240x240 px; Brain
FLAIR MRI.
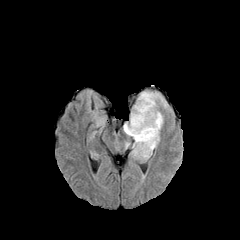
T1-weighted MR image.
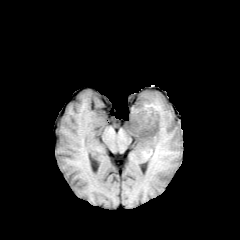
Post-contrast T1-weighted MR.
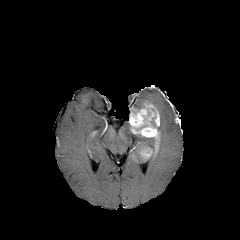
T2-weighted magnetic resonance.
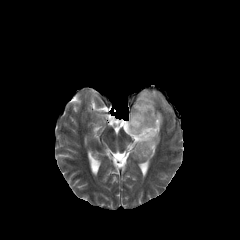
2 enhancing tumor regions are located at 140,147,152,159; 128,103,159,137. 3 non-enhancing tumor core regions are located at 133,100,151,110; 127,122,140,137; 135,142,154,155. The edema is bounded by 123,90,173,162.